240x240 px
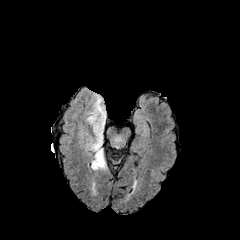
FLAIR magnetic resonance.
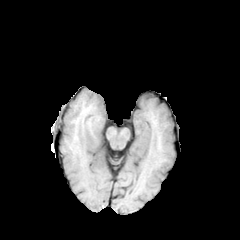
T1-weighted magnetic resonance.
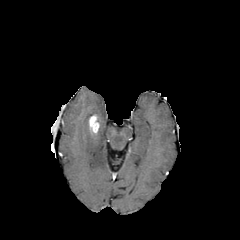
Post-contrast T1-weighted magnetic resonance of the same slice.
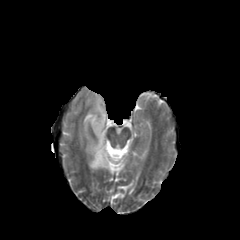
Same slice, T2-weighted magnetic resonance.
The enhancing tumor lies within region(88, 115, 99, 133). The edema lies within region(81, 93, 107, 171).